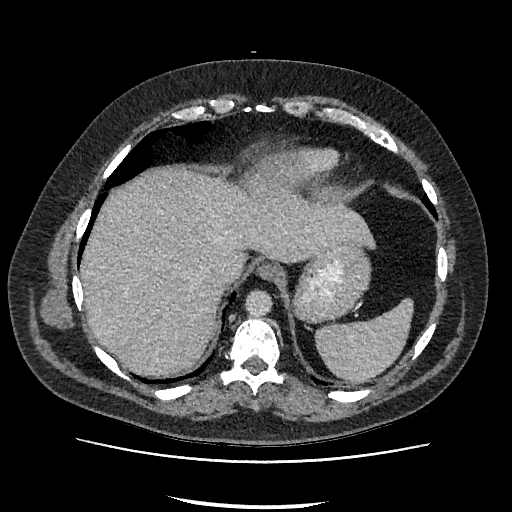 CT. The liver appears at region(82, 171, 373, 374).